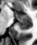 Image size 37x45. MRI slice.
The anterior hippocampus is located at region(14, 11, 30, 19). The posterior hippocampus is at region(17, 20, 30, 29).